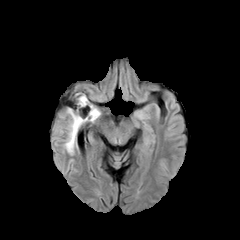
FLAIR MRI.
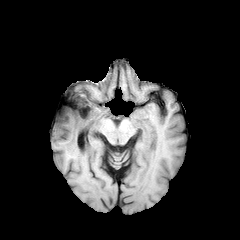
Same slice, T1-weighted MR image.
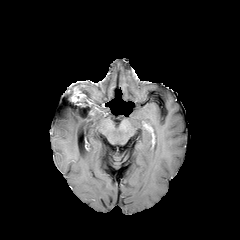
Post-contrast T1-weighted MR of the same slice.
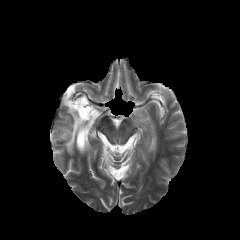
T2-weighted MR image of the same slice.
2 non-enhancing tumor core regions are bounded by (left=68, top=90, right=80, bottom=103), (left=72, top=104, right=85, bottom=121). The enhancing tumor is bounded by (left=74, top=92, right=89, bottom=105). The edema is at (left=56, top=104, right=100, bottom=155).